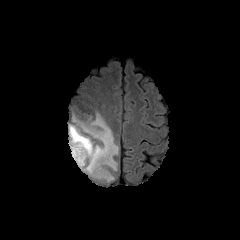
FLAIR MR image.
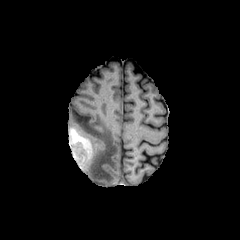
Same slice, T1-weighted MR image.
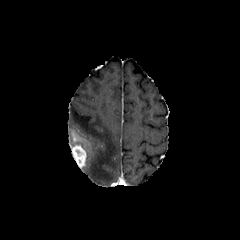
Post-contrast T1-weighted MR image of the same slice.
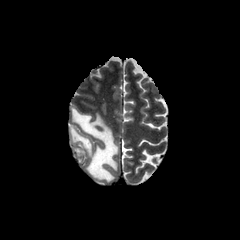
Same slice, T2-weighted MR.
240x240 px
<segmentation>
  <enhancing_tumor>x1=72, y1=145, x2=86, y2=167</enhancing_tumor>
  <edema>x1=71, y1=108, x2=118, y2=182</edema>
  <non-enhancing_tumor_core>x1=70, y1=130, x2=91, y2=151</non-enhancing_tumor_core>
</segmentation>